Image width 480 mm | Chest | CT scan slice

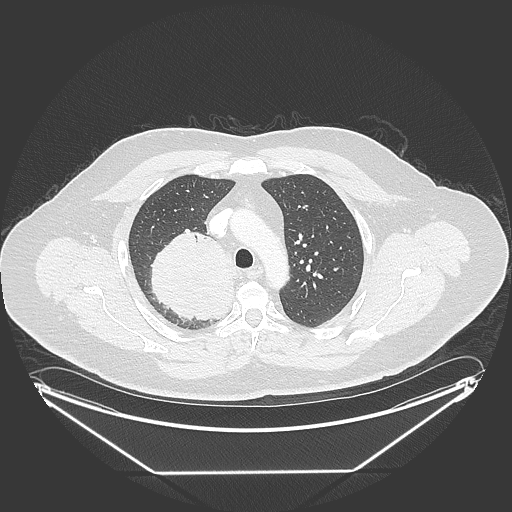
Annotated regions:
• lung tumor: l=150, t=228, r=234, b=325